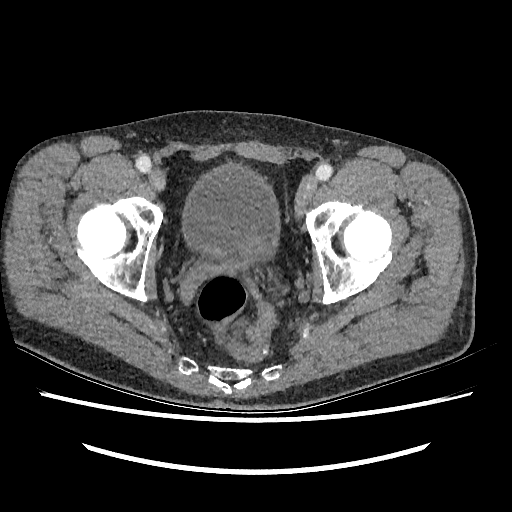

CT. Pelvis. The urinary bladder is at [183,169,276,263].